320x320, Field of view 400 mm wide, 1.37 mm slice spacing, Cardiac, MRI 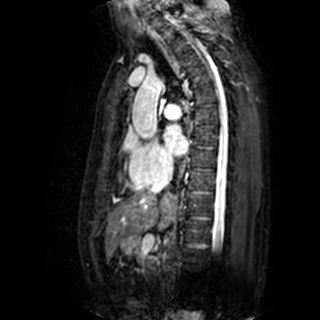 left_atrium:
  - (163, 124, 187, 156)